FLAIR MRI.
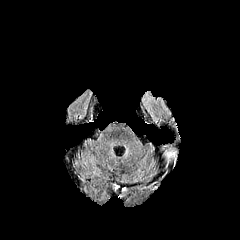
T1-weighted MR image.
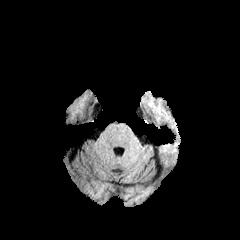
Post-contrast T1-weighted MR image.
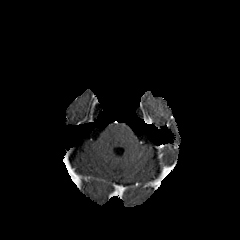
T2-weighted magnetic resonance.
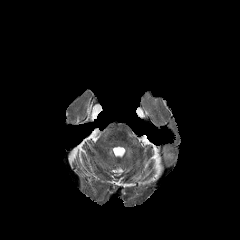
Brain
edema: region(164, 150, 176, 165)